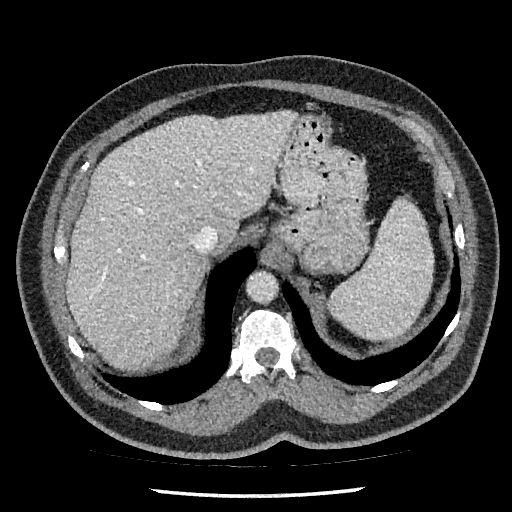

CT slice

{
  "liver": [
    "66 110 298 369"
  ]
}